FLAIR MRI.
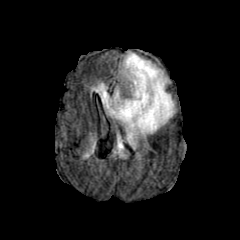
T1-weighted MRI.
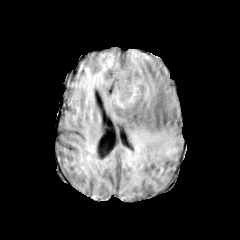
Post-contrast T1-weighted MR.
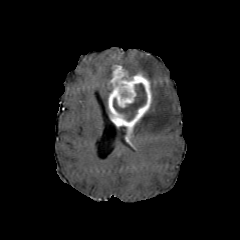
T2-weighted MRI.
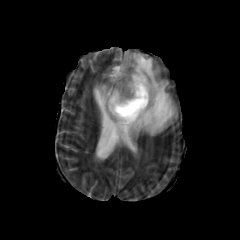
Brain.
The enhancing tumor appears at box(108, 65, 151, 128). The non-enhancing tumor core appears at box(113, 83, 146, 121). 3 edema regions are located at box(92, 83, 110, 114); box(123, 51, 175, 136); box(117, 134, 123, 150).